240x240 px, Brain
FLAIR MRI.
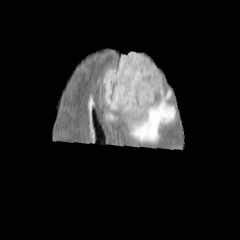
T1-weighted MR.
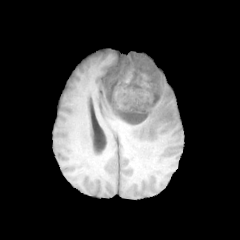
Post-contrast T1-weighted MR image.
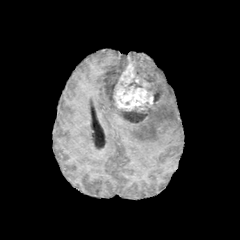
T2-weighted MR.
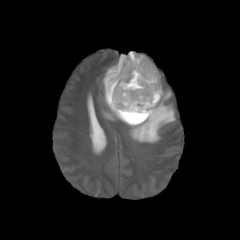
Edema = [x1=116, y1=51, x2=134, y2=64], [x1=103, y1=72, x2=176, y2=143].
Enhancing tumor = [x1=113, y1=56, x2=153, y2=111].
Non-enhancing tumor core = [x1=120, y1=105, x2=150, y2=124], [x1=103, y1=56, x2=128, y2=103], [x1=130, y1=53, x2=161, y2=105], [x1=128, y1=78, x2=143, y2=87].